Field of view 240 mm wide, 1.00 mm slice spacing
FLAIR MR.
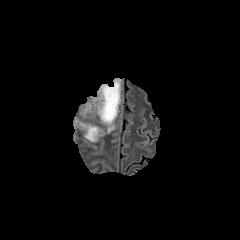
T1-weighted magnetic resonance.
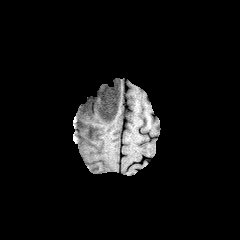
Post-contrast T1-weighted MR.
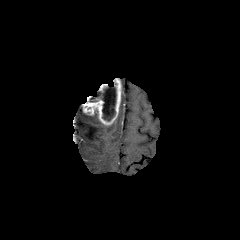
T2-weighted MR.
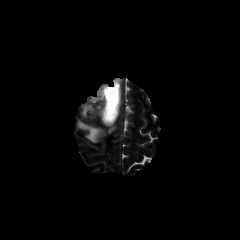
non-enhancing tumor core: (left=102, top=87, right=115, bottom=120) | enhancing tumor: (left=81, top=78, right=121, bottom=124) | edema: (left=99, top=119, right=115, bottom=133), (left=74, top=117, right=105, bottom=142)